FLAIR MR.
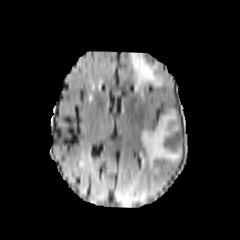
T1-weighted MRI.
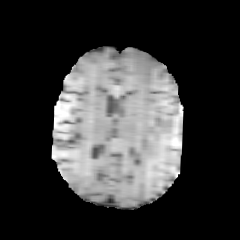
Post-contrast T1-weighted MRI.
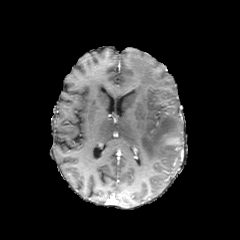
T2-weighted MR image.
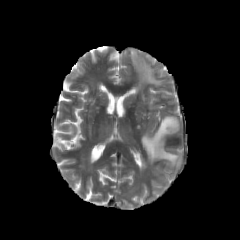
Head.
{
  "edema": [
    "[x1=128, y1=52, x2=163, y2=98]",
    "[x1=141, y1=109, x2=182, y2=168]"
  ]
}